FLAIR MR.
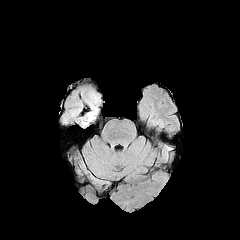
T1-weighted MR.
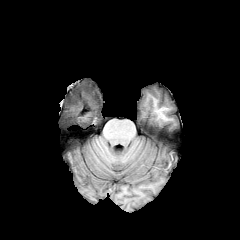
Post-contrast T1-weighted magnetic resonance.
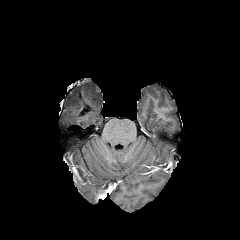
T2-weighted MR image.
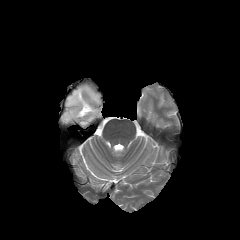
Head.
non-enhancing tumor core: left=74, top=88, right=99, bottom=107 | edema: left=63, top=91, right=100, bottom=126